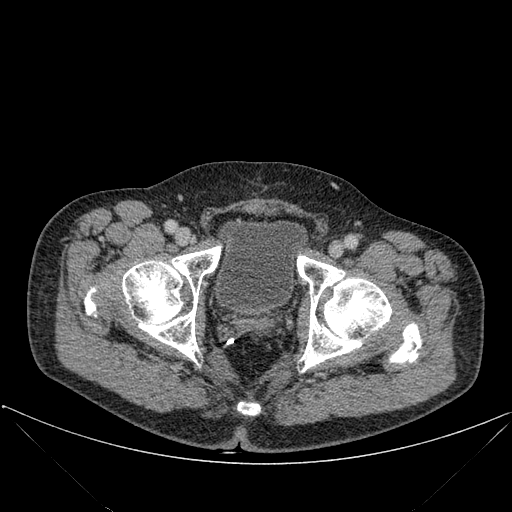 Pelvis | CT scan slice
urinary bladder: (214, 220, 308, 320) | bone: (390, 323, 421, 362), (122, 246, 220, 364), (297, 256, 391, 372), (84, 288, 95, 314), (238, 402, 260, 414)